CT scan slice.
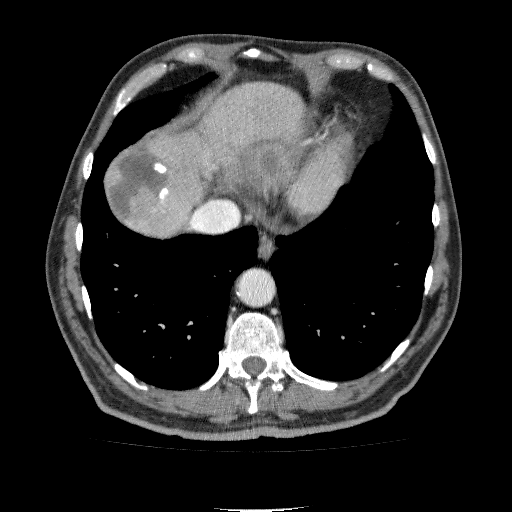

liver_lesion:
  - [105, 146, 178, 228]
  - [237, 137, 300, 194]
liver:
  - [131, 81, 309, 237]